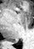 Magnetic resonance, Hippocampus
Posterior hippocampus at 8 38 14 40.